Abdomen. Computed tomography.

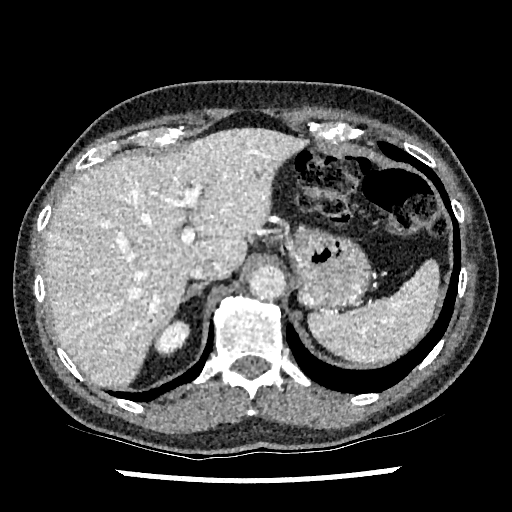

The liver lesion is located at 254:169:262:178. The liver appears at 43:128:308:386. The kidney is at 159:323:186:351.